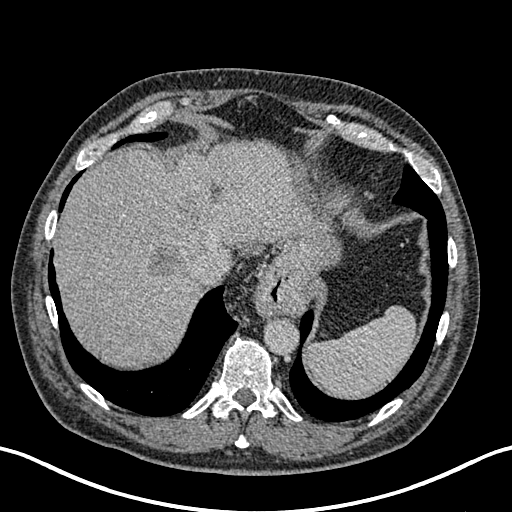
CT slice; Abdomen
3 liver lesion regions are located at 147:243:184:280, 208:186:222:198, 177:196:211:218. The liver is at 56:143:335:365.